Slice 31 of 82. Abdomen. 512x512 px. Computed tomography.
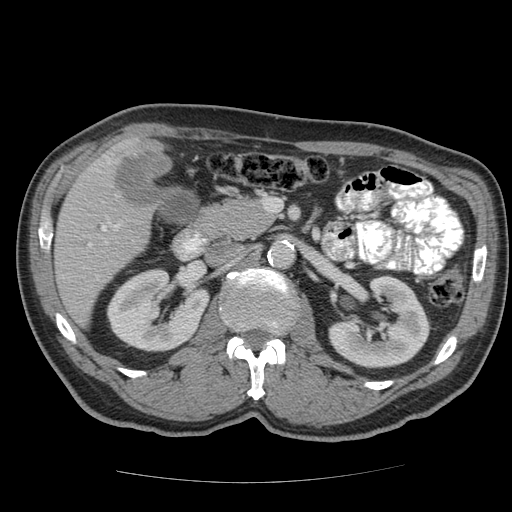

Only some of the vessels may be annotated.
Hepatic vessel: bounding box [x1=115, y1=195, x2=118, y2=197], [x1=87, y1=244, x2=90, y2=246], [x1=101, y1=227, x2=105, y2=230].
Liver tumor: bounding box [x1=115, y1=142, x2=167, y2=207].